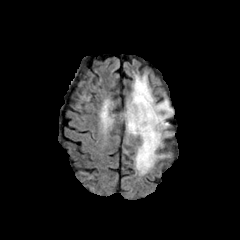
FLAIR magnetic resonance.
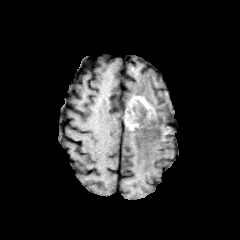
T1-weighted magnetic resonance.
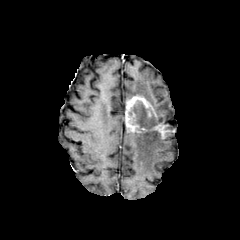
Post-contrast T1-weighted MR of the same slice.
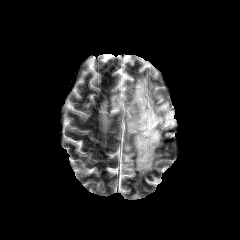
Same slice, T2-weighted MR.
Brain.
2 enhancing tumor regions are bounded by [126,95,153,132], [153,122,167,134]. 4 edema regions are bounded by [101,106,108,126], [128,130,173,175], [128,74,173,123], [136,106,150,125]. 2 non-enhancing tumor core regions appear at [161,124,169,137], [130,100,167,131].